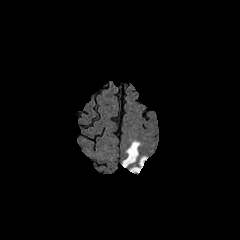
FLAIR magnetic resonance.
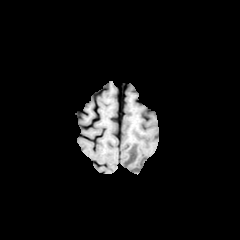
T1-weighted magnetic resonance.
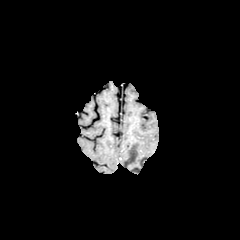
Post-contrast T1-weighted MR.
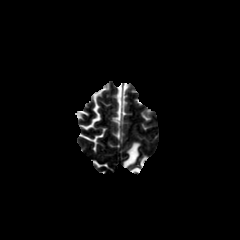
T2-weighted MR of the same slice.
240x240 px.
Edema = bbox=[130, 156, 147, 172]; bbox=[122, 141, 140, 167].